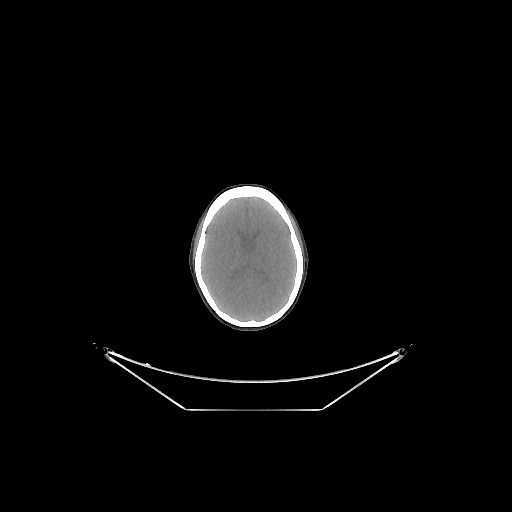 CT slice
<segmentation>
  <brain>bbox=[200, 196, 296, 321]</brain>
</segmentation>